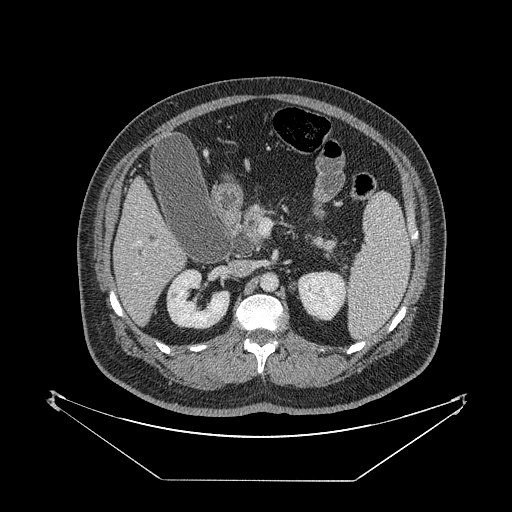 CT image, 512x512

2 pancreas regions are located at 314, 238, 335, 249; 237, 206, 264, 251.